FLAIR MR.
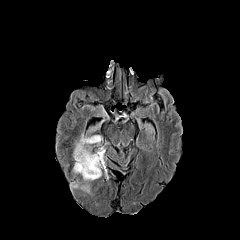
T1-weighted magnetic resonance.
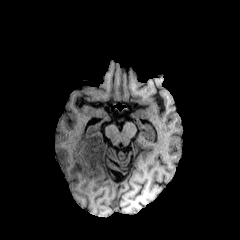
Post-contrast T1-weighted magnetic resonance.
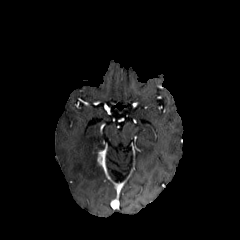
T2-weighted MR.
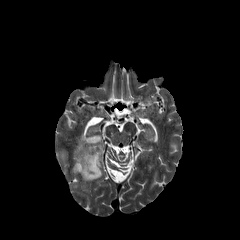
240x240.
{"edema": ["l=71, t=135, r=101, b=188"], "enhancing_tumor": ["l=95, t=150, r=102, b=168"]}